FLAIR MR.
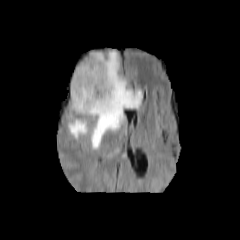
T1-weighted magnetic resonance.
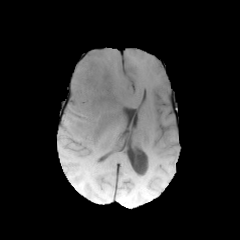
Post-contrast T1-weighted MRI.
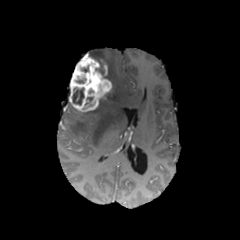
T2-weighted MR image.
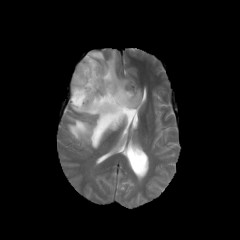
Image size 240x240
Enhancing tumor — 69:54:112:111.
Non-enhancing tumor core — 101:86:113:98, 88:51:107:75, 72:88:83:104.
Edema — 68:50:142:148.